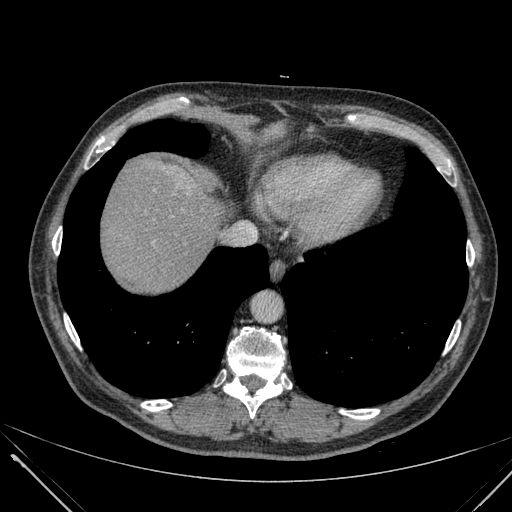
512x512 | CT scan slice

Liver = <bbox>256, 124, 284, 142</bbox>, <bbox>102, 155, 227, 294</bbox>.